FLAIR magnetic resonance.
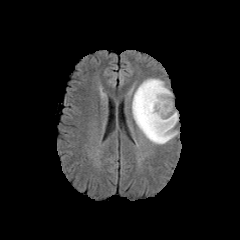
T1-weighted MRI.
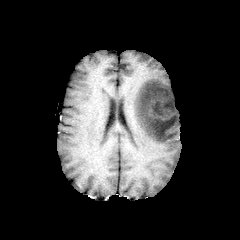
Post-contrast T1-weighted MRI.
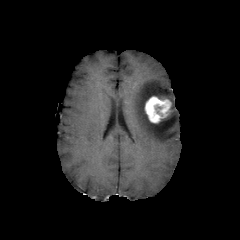
T2-weighted MR.
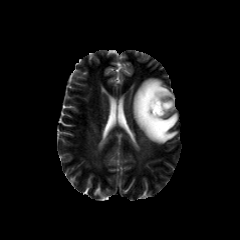
240x240
edema: bbox(132, 78, 178, 144) | enhancing tumor: bbox(144, 96, 174, 123)